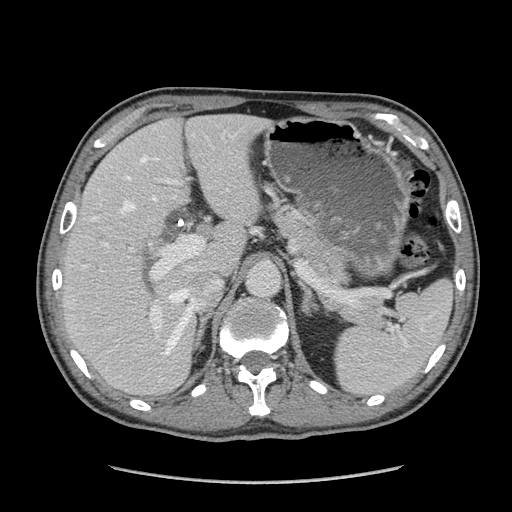
Computed tomography

Pancreas at {"x1": 267, "y1": 199, "x2": 350, "y2": 297}.